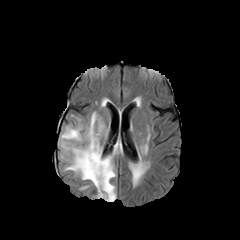
FLAIR magnetic resonance.
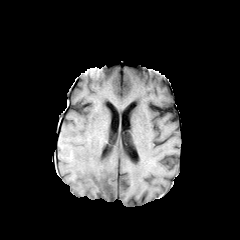
T1-weighted MR.
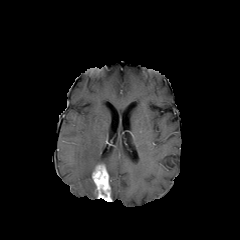
Post-contrast T1-weighted MR image of the same slice.
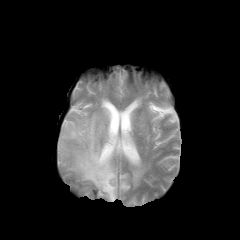
Same slice, T2-weighted MR image.
240x240
The enhancing tumor is located at (left=92, top=164, right=111, bottom=201). The non-enhancing tumor core is at (left=96, top=156, right=108, bottom=165). 4 edema regions are located at (left=105, top=141, right=121, bottom=179), (left=132, top=166, right=141, bottom=181), (left=58, top=112, right=108, bottom=189), (left=111, top=182, right=116, bottom=200).